Abdomen | CT image | Slice 170 of 178 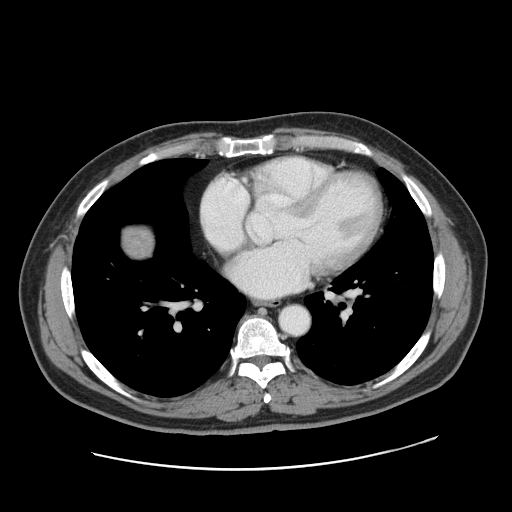 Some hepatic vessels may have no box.
Liver tumor: bounding box region(125, 233, 150, 255).